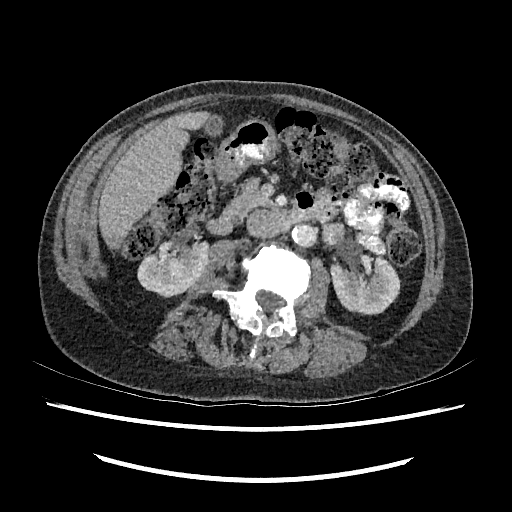
Computed tomography, Image size 512x512
liver: bbox(100, 110, 207, 248) | focal liver lesion: bbox(107, 234, 123, 244); bbox(143, 141, 153, 149) | kidney: bbox(138, 243, 208, 295); bbox(331, 256, 399, 313)